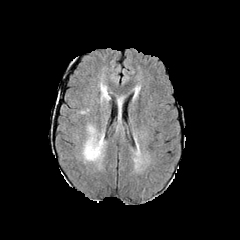
FLAIR magnetic resonance.
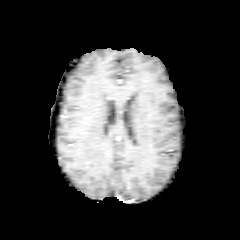
T1-weighted MR of the same slice.
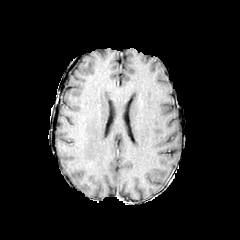
Same slice, post-contrast T1-weighted MRI.
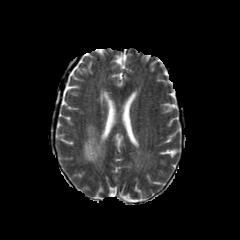
T2-weighted MRI of the same slice.
The edema lies within [83,133,104,160].